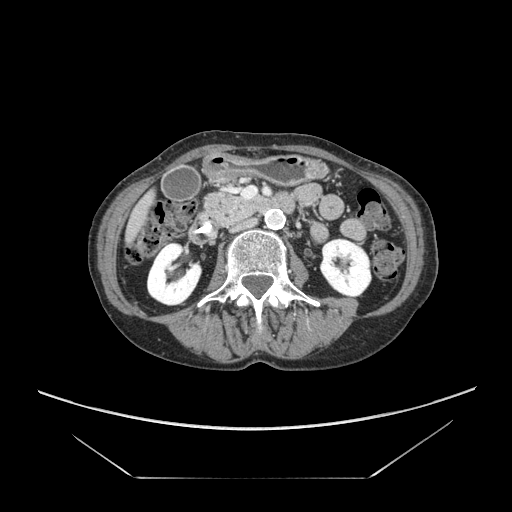
Abdomen | CT
- pancreas: (200,190,267,229)